FLAIR magnetic resonance.
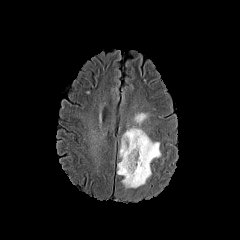
T1-weighted magnetic resonance.
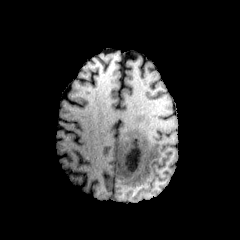
Post-contrast T1-weighted MR image.
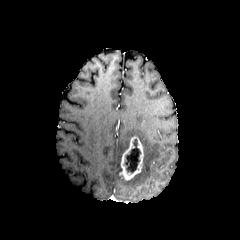
T2-weighted MR image.
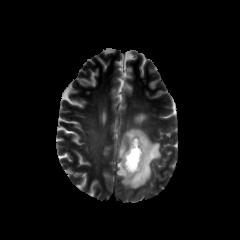
Head.
Enhancing tumor: [x1=119, y1=136, x2=143, y2=180].
Edema: [x1=133, y1=113, x2=147, y2=124], [x1=119, y1=127, x2=160, y2=190].
Non-enhancing tumor core: [x1=124, y1=138, x2=140, y2=173].